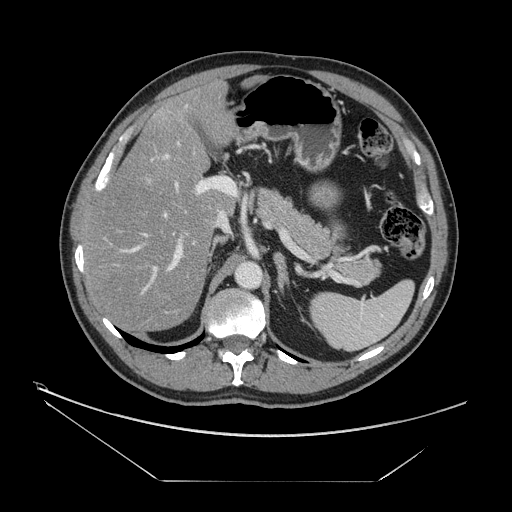
CT scan slice.
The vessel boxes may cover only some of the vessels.
Segmented structures:
- hepatic vessel: 165, 155, 168, 157; 131, 248, 137, 251; 169, 245, 181, 269; 154, 267, 156, 269; 176, 184, 177, 187